Field of view 330 mm wide, 5.00 mm slice spacing. CT slice. Liver.
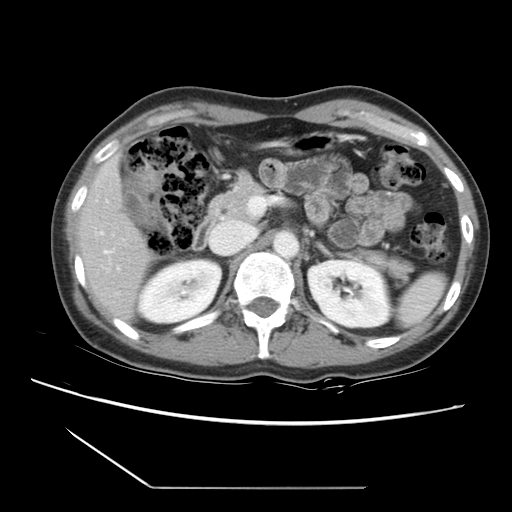
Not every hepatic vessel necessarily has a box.
• liver tumor: box(143, 176, 157, 188)
• hepatic vessel: box(106, 170, 106, 173); box(106, 269, 109, 270); box(96, 231, 102, 235); box(104, 250, 113, 254)